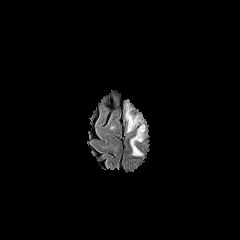
FLAIR magnetic resonance.
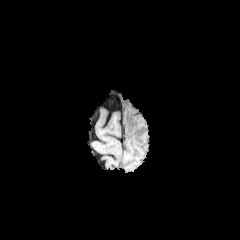
T1-weighted MRI of the same slice.
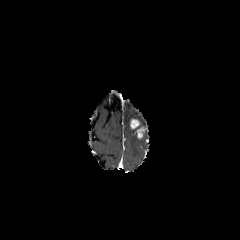
Same slice, post-contrast T1-weighted MRI.
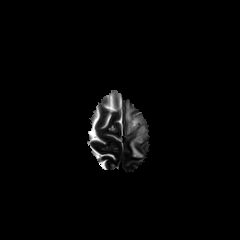
T2-weighted MR image.
Annotated regions:
• enhancing tumor: box(129, 118, 140, 129); box(136, 126, 145, 139)
• edema: box(125, 102, 142, 133); box(130, 131, 147, 157)